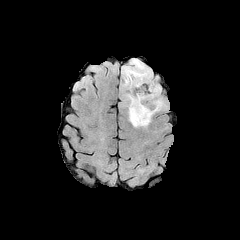
FLAIR MR.
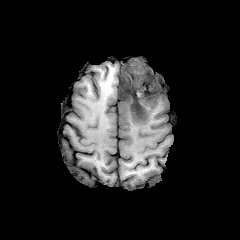
Same slice, T1-weighted MR image.
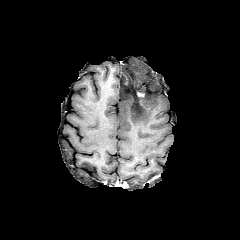
Post-contrast T1-weighted MRI.
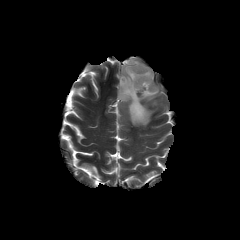
T2-weighted MRI of the same slice.
Head
2 non-enhancing tumor core regions appear at 122 71 153 102, 132 104 143 116. The edema is bounded by 120 58 162 127.